Head, Slice index 86, Image width 240 mm
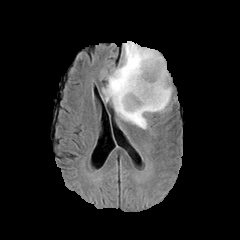
FLAIR MRI.
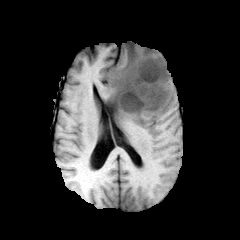
T1-weighted magnetic resonance of the same slice.
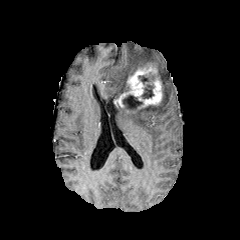
Same slice, post-contrast T1-weighted magnetic resonance.
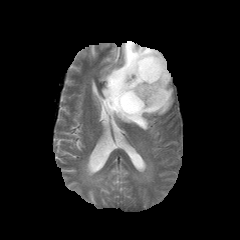
T2-weighted MR of the same slice.
The edema is located at [102,41,173,129]. 3 non-enhancing tumor core regions are bounded by [142,84,153,98], [138,76,150,83], [123,95,142,108]. The enhancing tumor lies within [113,63,162,109].